37x56 px; Hippocampus; Magnetic resonance
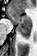
Posterior hippocampus: bounding box {"x1": 17, "y1": 25, "x2": 31, "y2": 37}.
Anterior hippocampus: bounding box {"x1": 7, "y1": 7, "x2": 31, "y2": 24}.